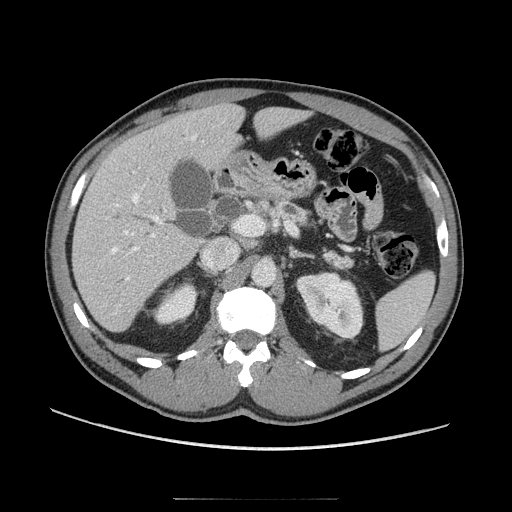

CT slice
pancreas: rect(323, 250, 355, 270); rect(257, 200, 310, 226)